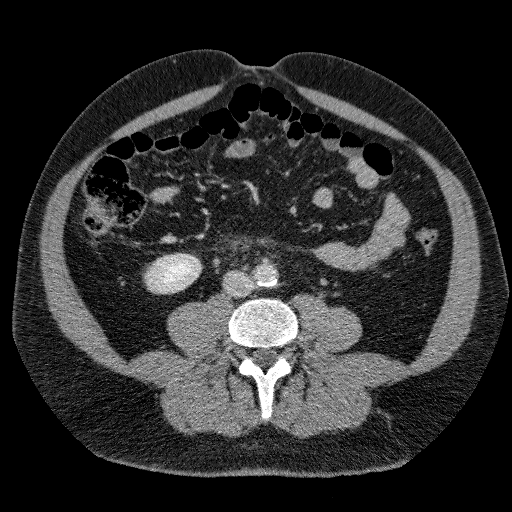
CT slice
Kidney: bounding box 147 254 200 292.